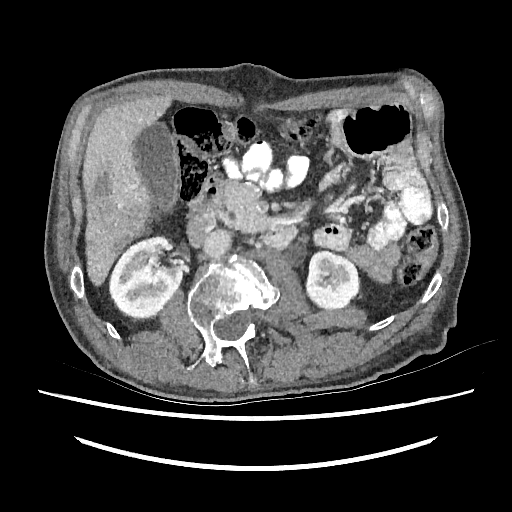
Abdomen, Computed tomography

kidney: {"x1": 307, "y1": 251, "x2": 358, "y2": 308}, {"x1": 110, "y1": 237, "x2": 184, "y2": 317} | liver: {"x1": 83, "y1": 96, "x2": 171, "y2": 286} | focal liver lesion: {"x1": 92, "y1": 168, "x2": 144, "y2": 252}